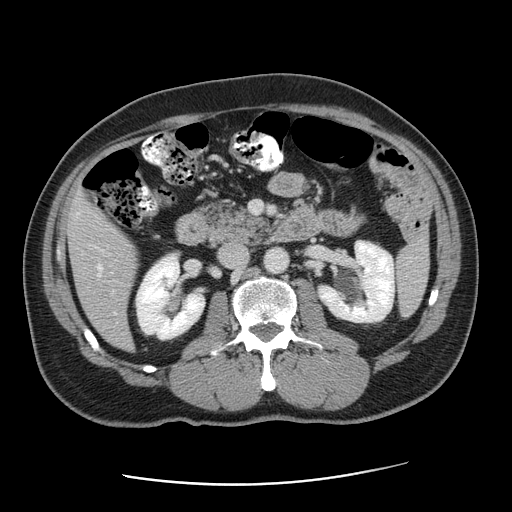
Abdomen; CT scan slice
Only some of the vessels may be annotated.
2 hepatic vessel regions are located at [x1=97, y1=263, x2=101, y2=270], [x1=99, y1=273, x2=100, y2=275].